FLAIR magnetic resonance.
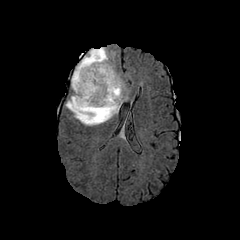
T1-weighted MR.
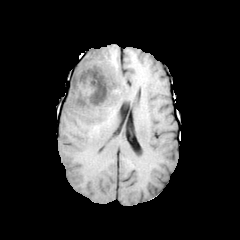
Post-contrast T1-weighted magnetic resonance.
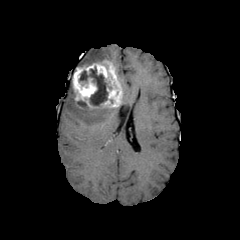
T2-weighted magnetic resonance.
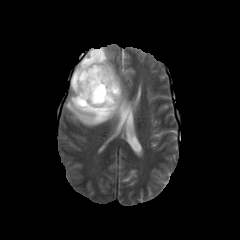
Enhancing tumor: bounding box region(72, 60, 122, 107).
Edema: bounding box region(84, 47, 110, 62); region(65, 91, 121, 126).
Non-enhancing tumor core: bounding box region(80, 59, 95, 65); region(89, 69, 107, 106); region(80, 71, 88, 80).